Brain
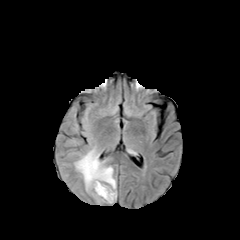
FLAIR magnetic resonance.
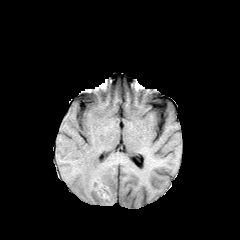
T1-weighted MR of the same slice.
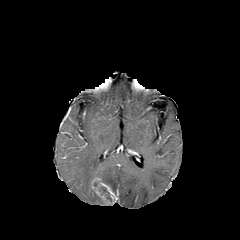
Same slice, post-contrast T1-weighted MR.
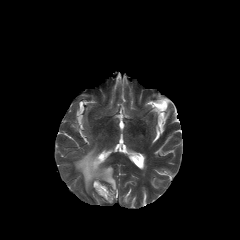
Same slice, T2-weighted MR image.
Segmented structures:
• edema: x1=73, y1=146, x2=116, y2=203
• non-enhancing tumor core: x1=94, y1=182, x2=110, y2=195
• enhancing tumor: x1=102, y1=184, x2=115, y2=197